FLAIR MR image.
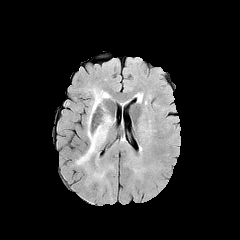
T1-weighted MR.
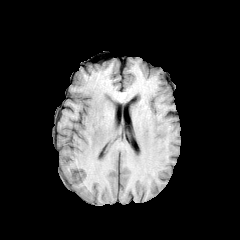
Post-contrast T1-weighted magnetic resonance.
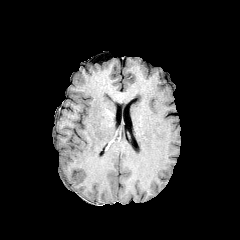
T2-weighted MR.
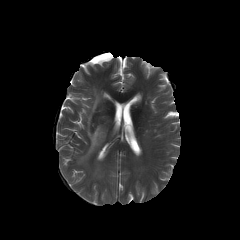
240x240
Edema: bounding box <box>76,87,113,164</box>.